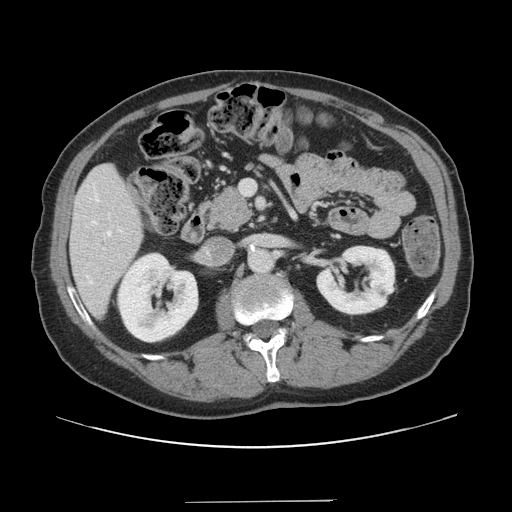

Abdomen; CT scan slice
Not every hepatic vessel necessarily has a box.
hepatic vessel: {"x1": 107, "y1": 231, "x2": 110, "y2": 235}, {"x1": 240, "y1": 180, "x2": 254, "y2": 194}, {"x1": 103, "y1": 248, "x2": 104, "y2": 249}, {"x1": 89, "y1": 280, "x2": 92, "y2": 283}